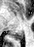 Magnetic resonance
{
  "posterior_hippocampus": [
    "rect(13, 30, 23, 40)"
  ]
}